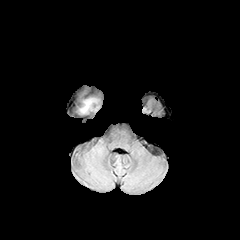
FLAIR MR image.
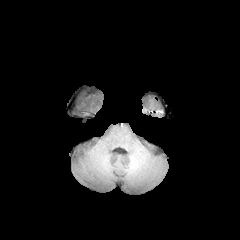
Same slice, T1-weighted MRI.
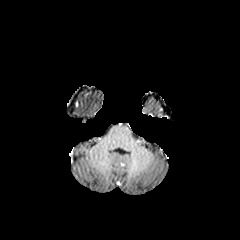
Same slice, post-contrast T1-weighted magnetic resonance.
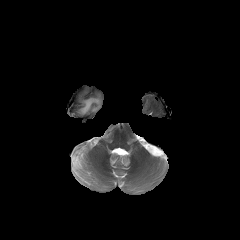
Same slice, T2-weighted MR.
Edema at (80, 98, 96, 113).